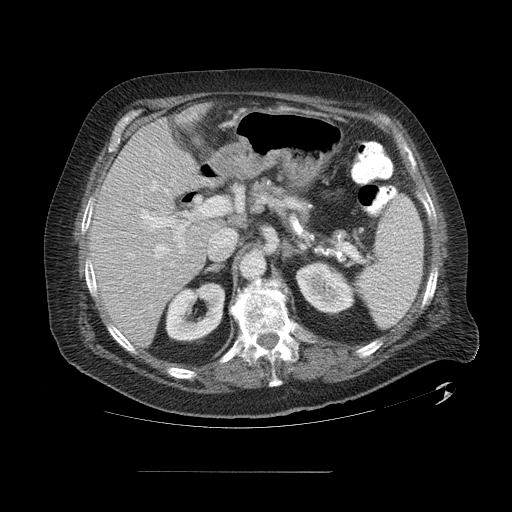

Abdomen; CT scan slice; 512x512
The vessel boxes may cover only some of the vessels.
Hepatic vessel: bounding box 170:183:171:185, 137:198:142:200, 164:189:168:191, 149:181:156:190, 154:244:170:258, 149:172:150:174, 171:261:174:266, 141:209:171:230, 201:198:226:214, 174:226:185:253.